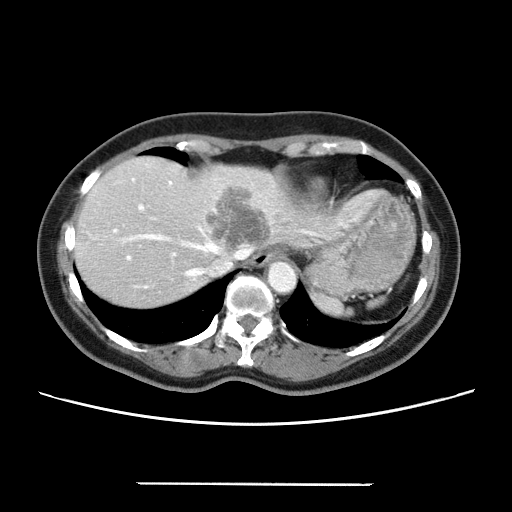

CT scan slice; Image size 512x512
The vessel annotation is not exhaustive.
Hepatic vessel — 127 256 129 259, 236 250 243 256, 188 269 201 275, 145 235 159 238, 202 243 218 251, 139 206 142 209.
Liver tumor — 209 189 270 252.